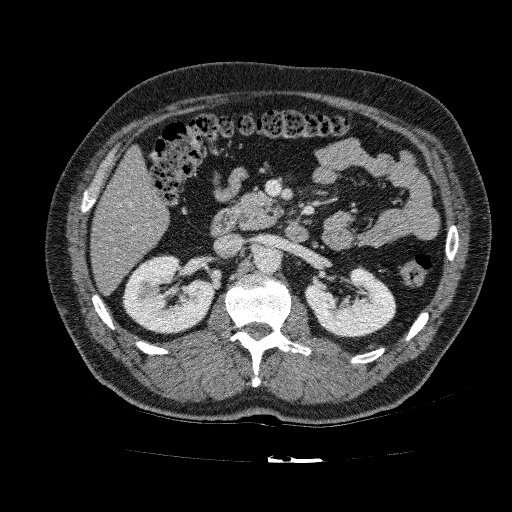
CT scan slice | 512x512 px

{"kidney": ["box(124, 256, 215, 332)", "box(306, 269, 394, 336)"], "liver": ["box(90, 145, 169, 294)"]}